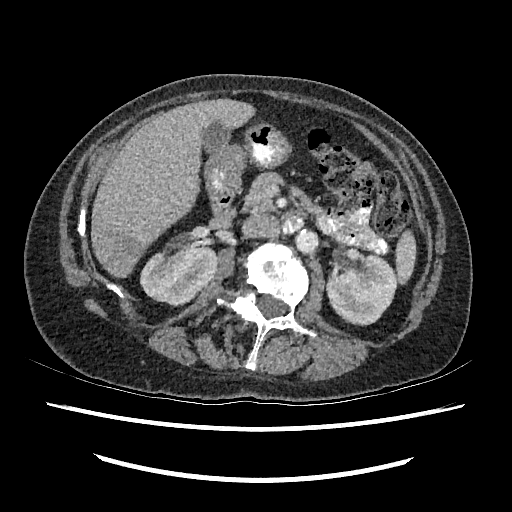 Computed tomography
Hepatic lesion: bounding box box(113, 235, 138, 257).
Kidney: bounding box box(141, 246, 217, 304); box(327, 255, 398, 324).
Liver: bounding box box(92, 99, 254, 277).